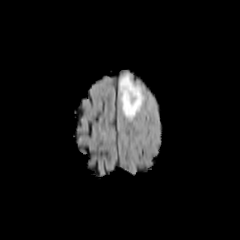
FLAIR MR image.
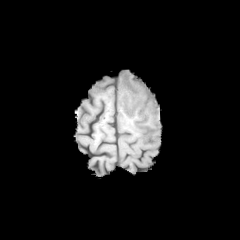
Same slice, T1-weighted MR.
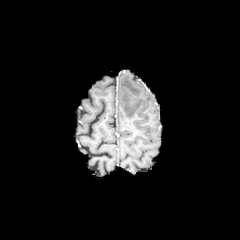
Same slice, post-contrast T1-weighted MR image.
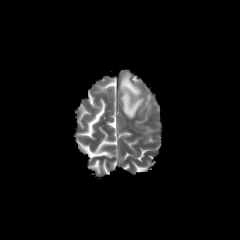
Same slice, T2-weighted MR.
Head
Edema — (left=120, top=74, right=143, bottom=117).